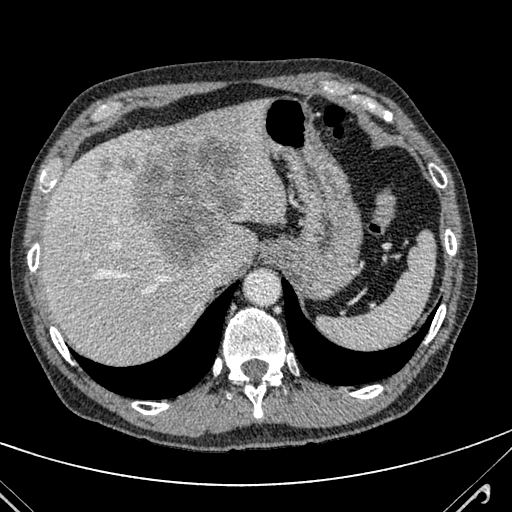

CT scan slice. The liver is at (43, 99, 286, 363). 2 liver lesion regions are bounded by (134, 136, 242, 266), (125, 160, 134, 169).